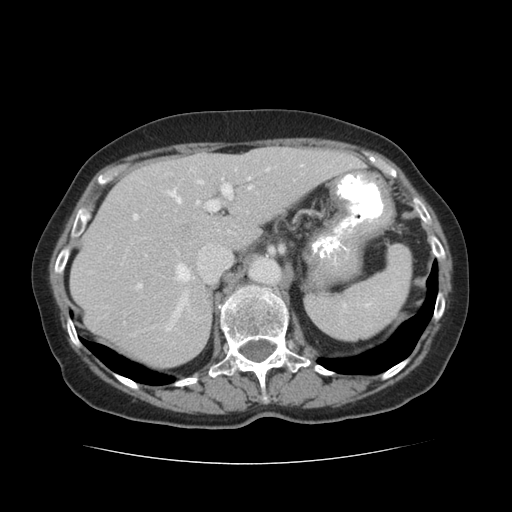
CT image. 512x512 px. Annotated regions:
• liver: [71,147,363,369]
• lung: [79,337,174,385], [317,259,437,374]
• bone: [67,316,80,347], [114,374,138,390], [67,214,86,245], [382,359,408,379], [412,197,436,229], [98,177,105,184], [54,249,68,279], [429,233,446,264], [383,165,396,178], [434,292,444,320], [175,378,198,385], [313,366,334,375], [209,281,309,403]